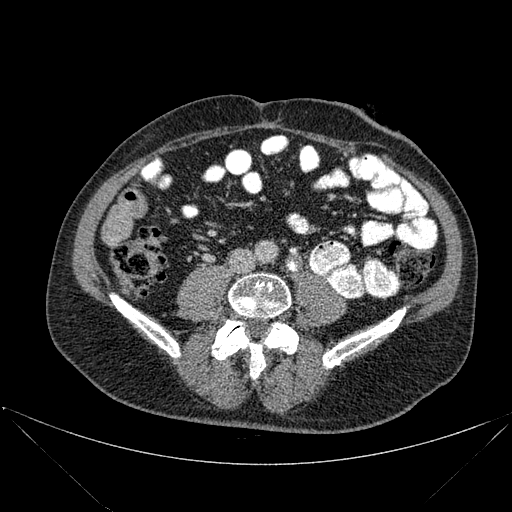

512x512 px; CT scan slice
Segmented structures:
* bone: x1=110, y1=294, x2=180, y2=357; x1=263, y1=323, x2=298, y2=353; x1=323, y1=308, x2=405, y2=368; x1=228, y1=274, x2=290, y2=317; x1=212, y1=320, x2=265, y2=378